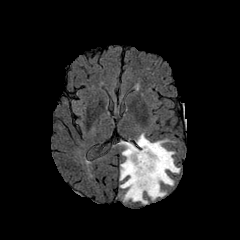
FLAIR MR image.
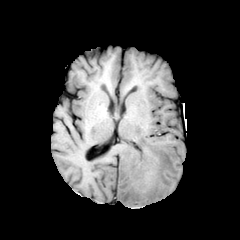
T1-weighted MR.
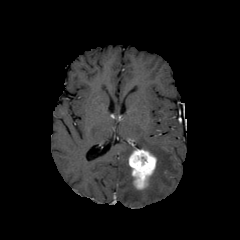
Post-contrast T1-weighted magnetic resonance.
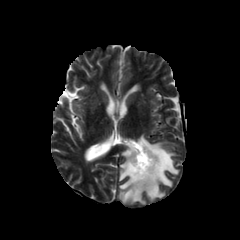
T2-weighted MR image.
Brain, 240x240 px
The edema is bounded by (left=118, top=133, right=179, bottom=204). The enhancing tumor is bounded by (left=128, top=147, right=157, bottom=189).